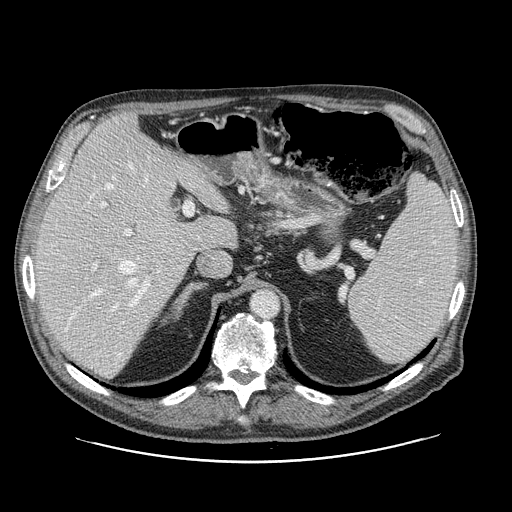
Computed tomography, 512x512

The pancreas is located at box(264, 211, 282, 216).